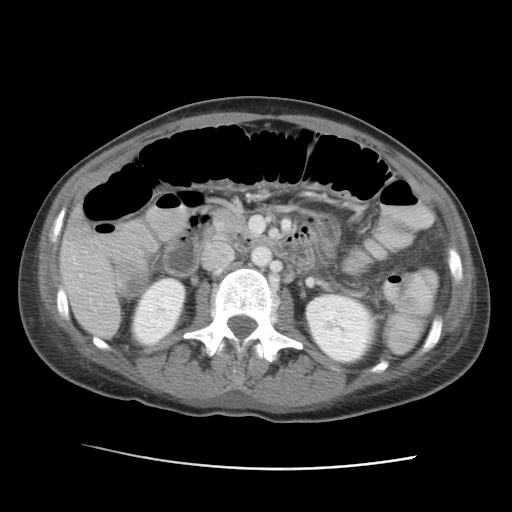

Liver. CT.

The liver is located at rect(60, 205, 115, 333). 2 kidney regions are located at rect(134, 279, 183, 343); rect(306, 294, 374, 362).